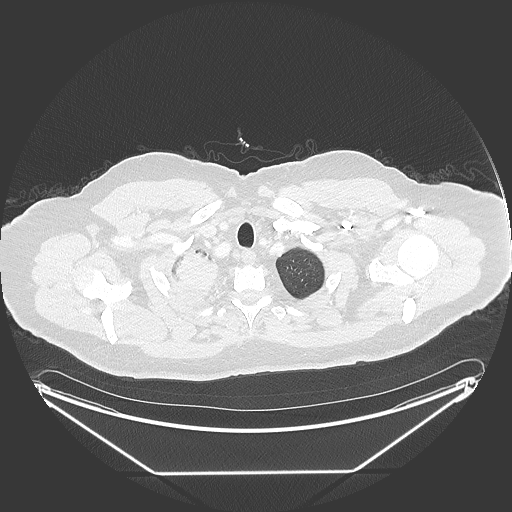
CT | 512x512 | Chest

Segmented structures:
• lung tumor: (x1=171, y1=249, x2=217, y2=286)